MRI slice, 32x46 px
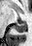
<segmentation>
  <posterior_hippocampus>left=14, top=23, right=25, bottom=32</posterior_hippocampus>
</segmentation>